CT image.

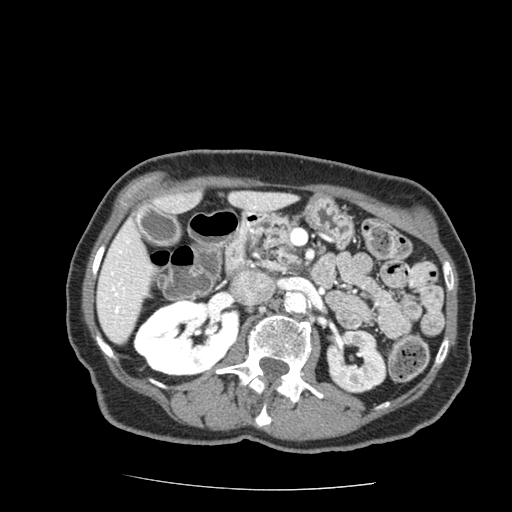
• pancreas: l=245, t=215, r=303, b=273